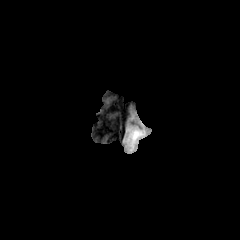
FLAIR magnetic resonance.
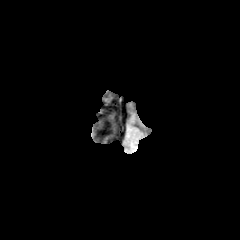
T1-weighted magnetic resonance.
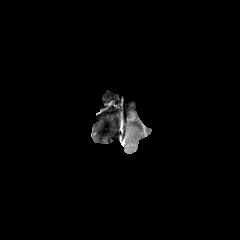
Same slice, post-contrast T1-weighted MRI.
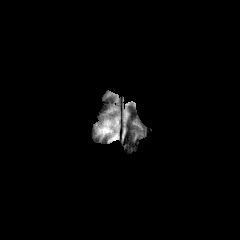
T2-weighted MR.
Image size 240x240
The edema lies within bbox(131, 123, 143, 142).